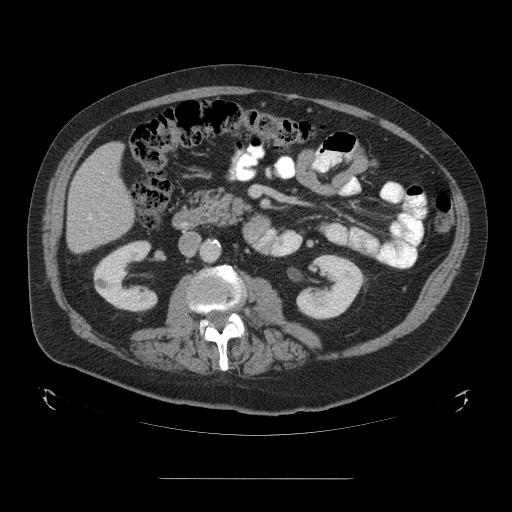

CT scan slice | 512x512 px
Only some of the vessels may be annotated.
hepatic vessel: [88,215,92,219]